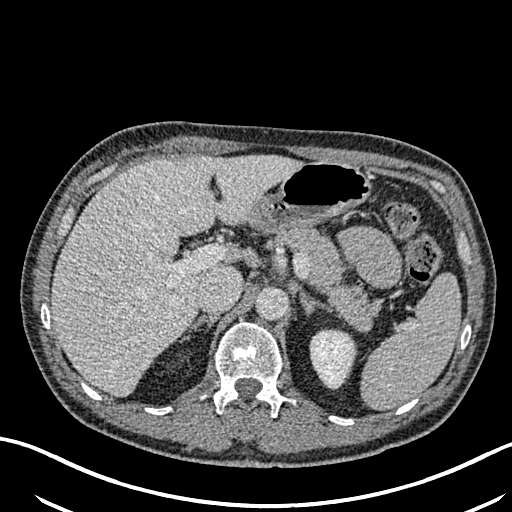 CT slice
The kidney is at l=311, t=331, r=353, b=387. The liver is located at l=52, t=156, r=301, b=394.